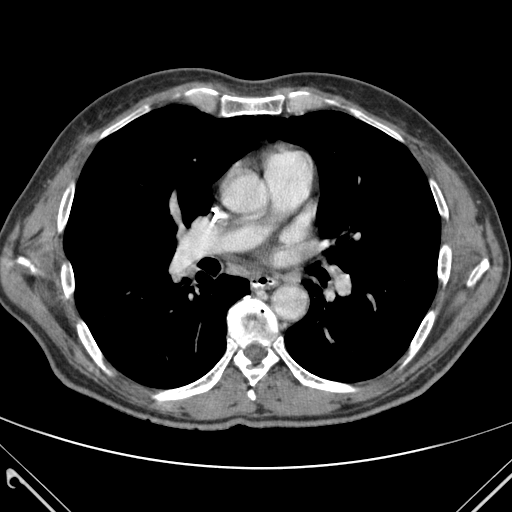 CT slice. bone:
  - bbox=[431, 181, 447, 216]
  - bbox=[77, 322, 105, 369]
  - bbox=[154, 296, 354, 400]
  - bbox=[101, 106, 147, 136]
  - bbox=[405, 312, 434, 362]
  - bbox=[186, 88, 309, 116]
  - bbox=[248, 390, 255, 399]
  - bbox=[18, 258, 34, 271]
  - bbox=[468, 259, 488, 285]
  - bbox=[349, 109, 401, 139]
  - bbox=[58, 186, 73, 231]
  - bbox=[438, 246, 451, 283]
  - bbox=[61, 265, 74, 297]
lung:
  - bbox=[64, 105, 440, 388]